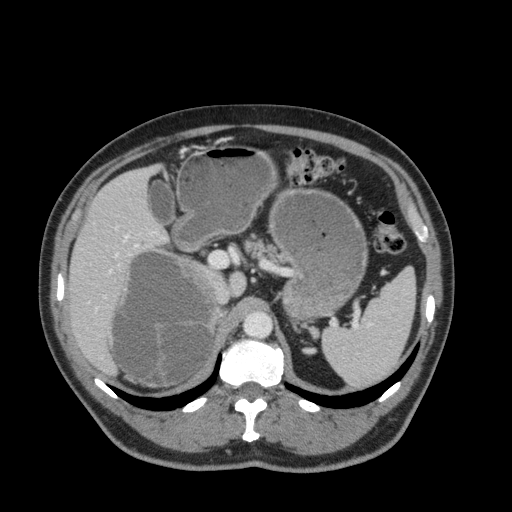
CT slice | Abdomen

2 liver regions appear at box(70, 167, 167, 373); box(230, 272, 244, 296).